CT slice. Slice index 43. 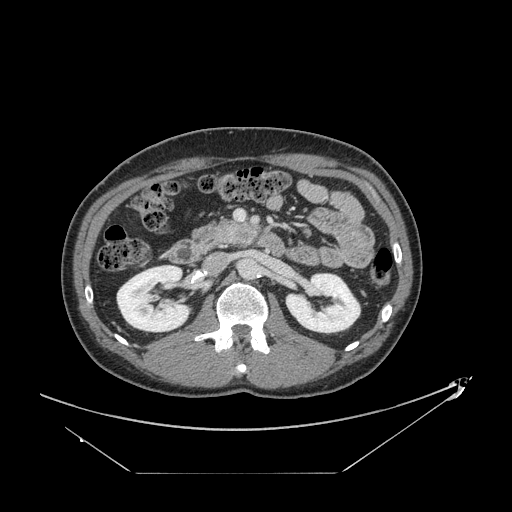
The pancreatic tumor is located at [234, 229, 249, 240]. The pancreas is at [196, 219, 260, 252].